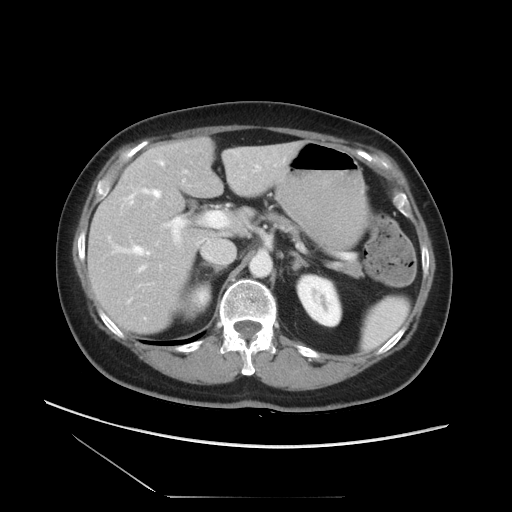

Abdomen, Computed tomography
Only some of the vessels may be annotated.
{"hepatic_vessel": ["rect(233, 151, 238, 155)", "rect(166, 218, 184, 242)", "rect(157, 160, 163, 165)", "rect(109, 237, 110, 239)", "rect(205, 211, 228, 227)", "rect(113, 245, 149, 255)", "rect(139, 266, 145, 271)", "rect(254, 165, 260, 171)", "rect(123, 189, 135, 203)", "rect(142, 189, 160, 197)"]}